Head; Slice 80 of 155
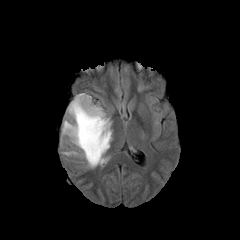
FLAIR MRI.
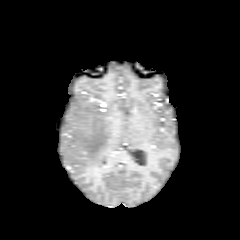
Same slice, T1-weighted MRI.
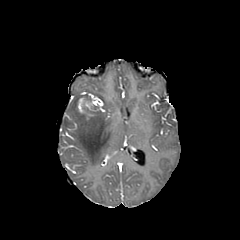
Post-contrast T1-weighted MRI.
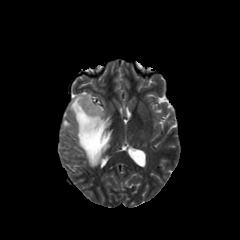
T2-weighted magnetic resonance of the same slice.
The edema is bounded by (62,93,111,167). The enhancing tumor is bounded by (77,98,94,117).